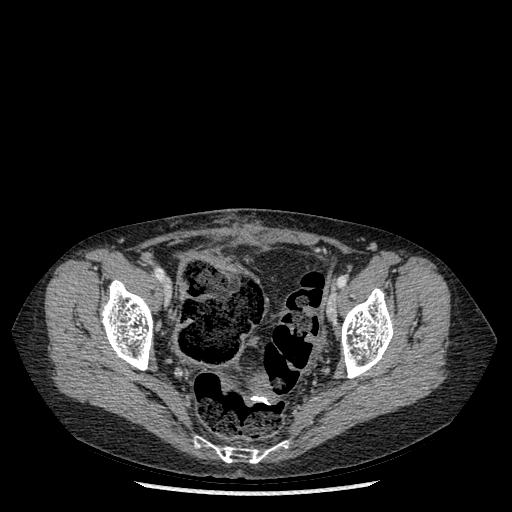 512x512. Computed tomography. Bone — region(194, 436, 288, 463); region(101, 279, 152, 370); region(341, 288, 393, 378).